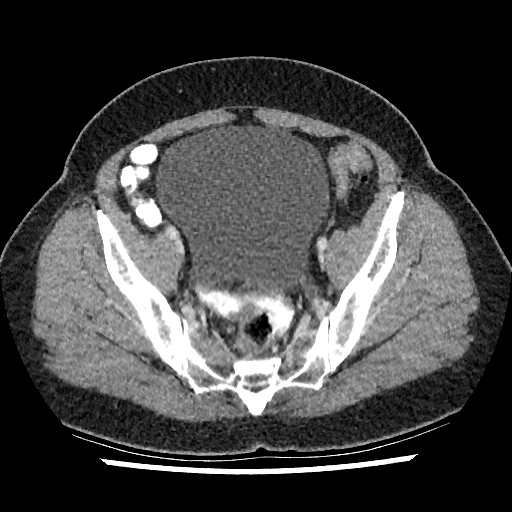 Lower abdomen; Computed tomography

Urinary bladder — box(156, 123, 329, 293).